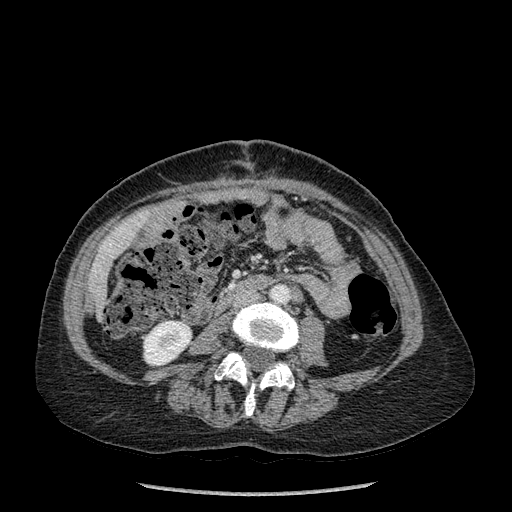 CT scan slice; 512x512 px
3 bone regions appear at 244 362 294 415, 232 302 299 351, 214 352 249 386. The liver is at 88 218 140 309. The kidney is at 144 321 191 364.